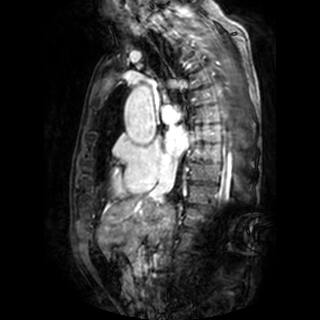 Cardiac; MR image

* left atrium: 165, 128, 188, 155